Field of view 350x350 mm | Computed tomography | Image size 512x512 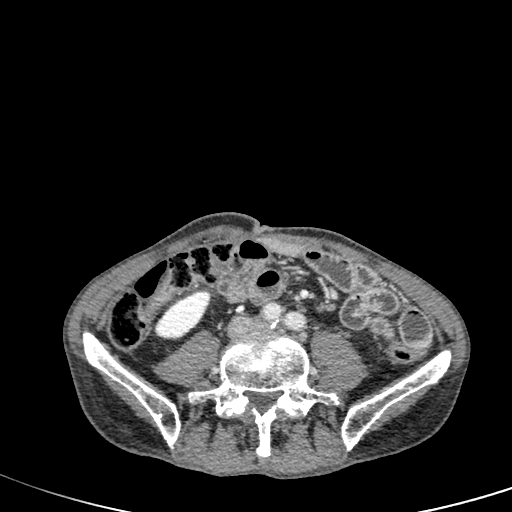
<segmentation>
  <kidney>156 292 209 337</kidney>
</segmentation>